240x240 px | Brain
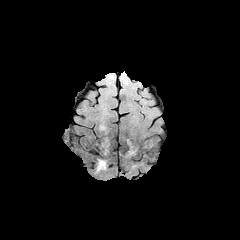
FLAIR MRI.
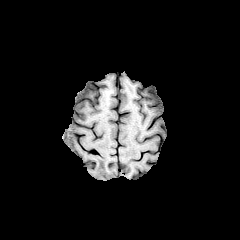
T1-weighted MR of the same slice.
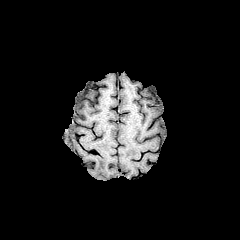
Post-contrast T1-weighted MR image of the same slice.
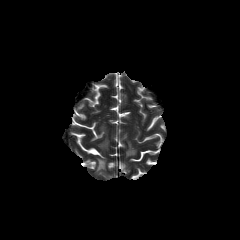
T2-weighted MRI.
The edema is bounded by region(95, 158, 107, 173).